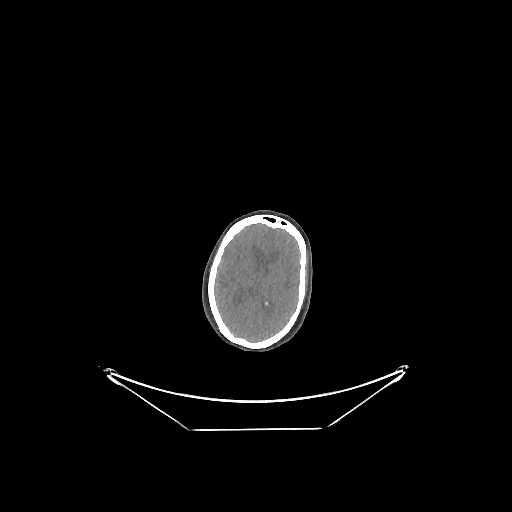

CT image.
{"brain": ["214, 223, 300, 342"]}